FLAIR MR.
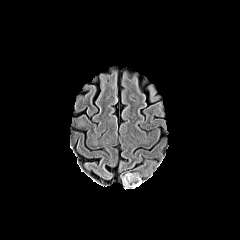
T1-weighted MRI.
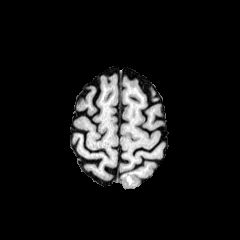
Post-contrast T1-weighted MRI.
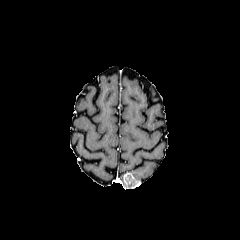
T2-weighted MR image.
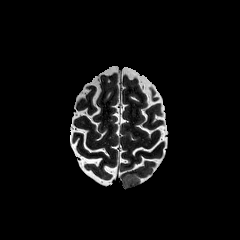
Brain
The enhancing tumor appears at [123,173,140,187]. The edema appears at [133,173,143,183].